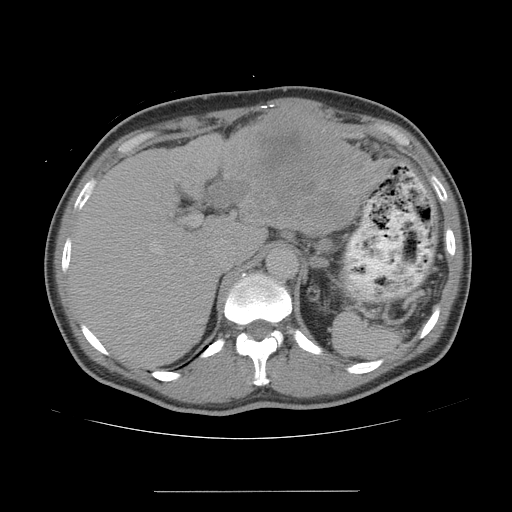

CT, 512x512 px, Abdomen
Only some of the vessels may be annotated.
hepatic_vessel:
  - (left=182, top=214, right=202, bottom=226)
  - (left=170, top=212, right=172, bottom=215)
  - (left=189, top=258, right=192, bottom=263)
  - (left=149, top=240, right=162, bottom=254)
  - (left=227, top=212, right=235, bottom=219)
liver_tumor:
  - (left=210, top=110, right=388, bottom=234)